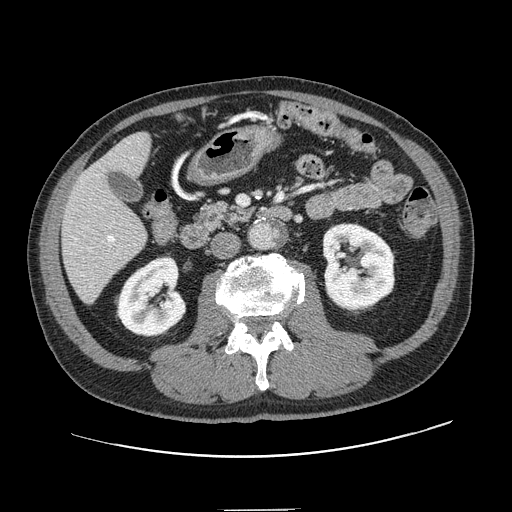 512x512 px, CT image

The pancreas is located at (194, 202, 255, 231).